Image width 240 mm | Head | 240x240
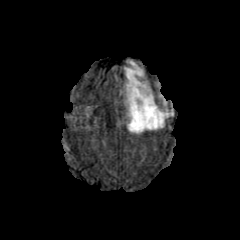
FLAIR MRI.
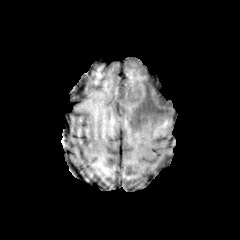
T1-weighted MRI.
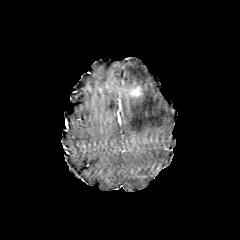
Post-contrast T1-weighted magnetic resonance of the same slice.
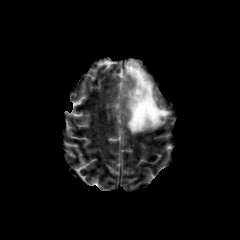
T2-weighted MR image of the same slice.
The enhancing tumor is at rect(127, 85, 140, 96). The edema is located at rect(124, 60, 171, 133).